FLAIR MR image.
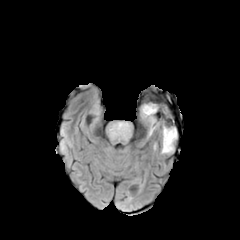
T1-weighted MR image.
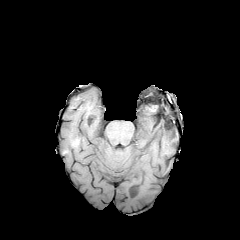
Post-contrast T1-weighted magnetic resonance.
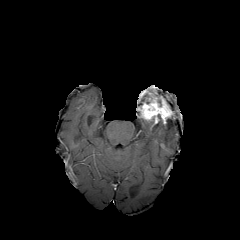
T2-weighted magnetic resonance.
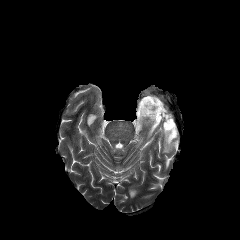
The enhancing tumor appears at [x1=138, y1=99, x2=171, y2=123]. The edema appears at [x1=144, y1=119, x2=177, y2=153]. The non-enhancing tumor core is at [x1=157, y1=114, x2=172, y2=137].